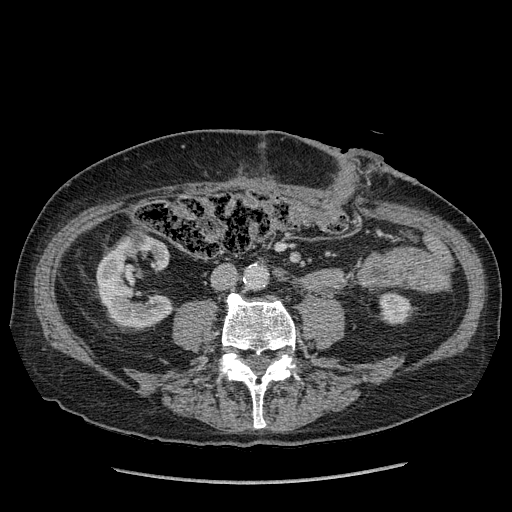 512x512 | Abdomen | CT
3 kidney regions are bounded by 380,293,411,323; 140,238,168,269; 97,240,171,327.